Computed tomography, 512x512 px
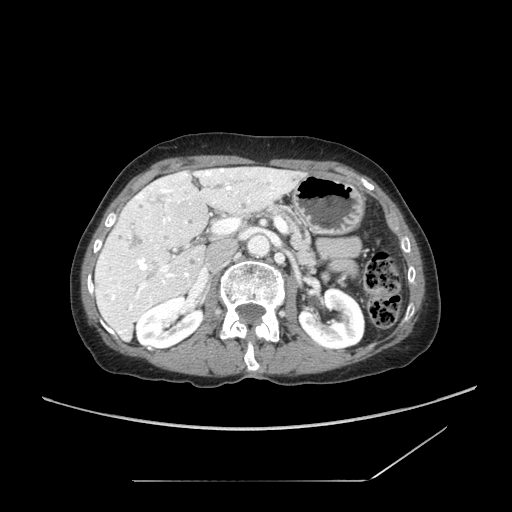

{
  "pancreas": [
    "bbox(269, 204, 317, 271)"
  ]
}